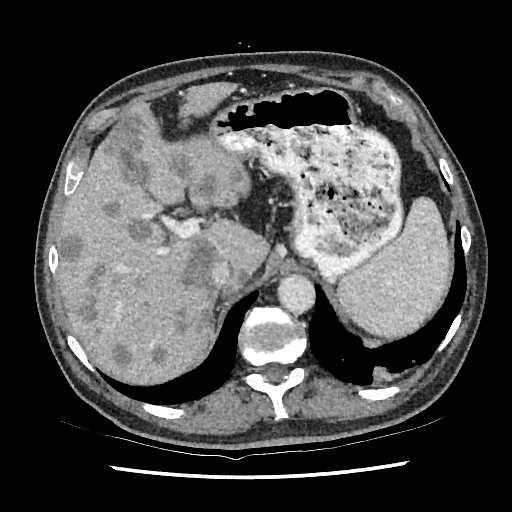
Computed tomography. Abdomen.

liver:
  - x1=59 y1=103 x2=267 y2=383
  - x1=182 y1=83 x2=235 y2=122
hepatic_lesion:
  - x1=236 y1=270 x2=247 y2=284
  - x1=76 y1=264 x2=111 y2=320
  - x1=179 y1=238 x2=218 y2=298
  - x1=60 y1=236 x2=82 y2=263
  - x1=103 y1=200 x2=119 y2=217
  - x1=109 y1=113 x2=142 y2=153
  - x1=152 y1=347 x2=167 y2=362
  - x1=193 y1=174 x2=223 y2=198
  - x1=113 y1=341 x2=131 y2=365
  - x1=125 y1=220 x2=151 y2=241
  - x1=171 y1=151 x2=191 y2=177
  - x1=175 y1=302 x2=211 y2=331